FLAIR MRI.
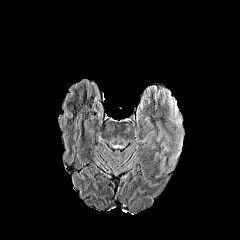
T1-weighted MR.
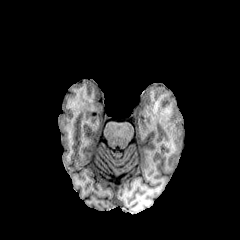
Post-contrast T1-weighted MR image.
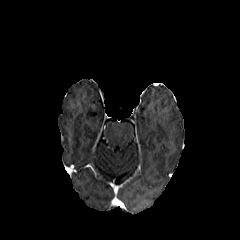
T2-weighted magnetic resonance.
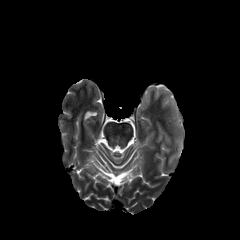
<segmentation>
  <edema>region(168, 98, 180, 125); region(172, 138, 182, 159)</edema>
</segmentation>